FLAIR MR image.
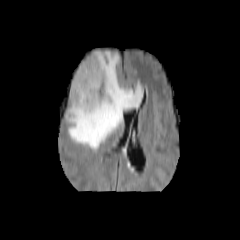
T1-weighted MR.
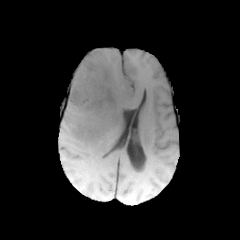
Post-contrast T1-weighted MRI.
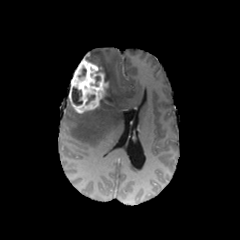
T2-weighted MR.
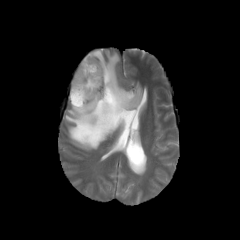
Head, 240x240
Non-enhancing tumor core = [89,60,109,86], [71,88,83,105], [99,88,108,106].
Edema = [65,49,142,150].
Enhancing tumor = [68,57,108,113].